Image width 387 mm; Liver; Slice 394/811; Computed tomography

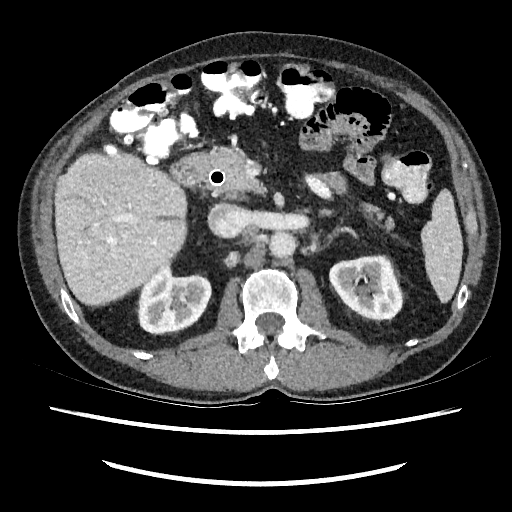 Liver at {"x1": 55, "y1": 153, "x2": 186, "y2": 304}.
Kidney at {"x1": 330, "y1": 256, "x2": 401, "y2": 319}, {"x1": 139, "y1": 266, "x2": 210, "y2": 332}.